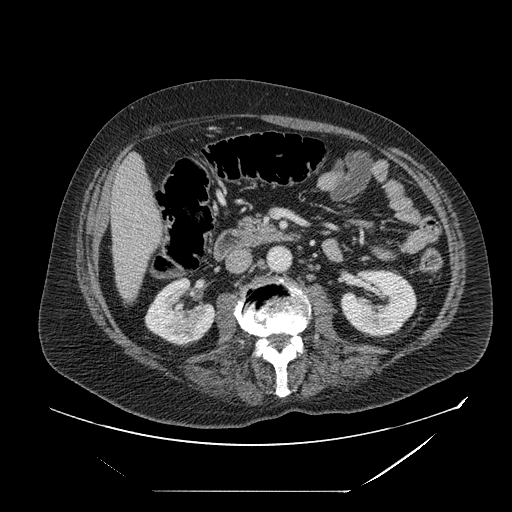 CT
<segmentation>
  <pancreas>box=[236, 216, 271, 236]</pancreas>
</segmentation>